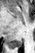
MRI slice; Hippocampus

Posterior hippocampus: bounding box 8:38:21:49.